Slice 513/771. CT image.

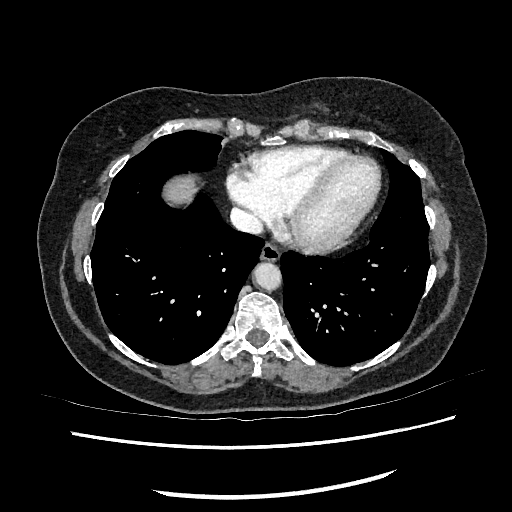 The liver appears at 165,177,195,203.